Slice 252 of 461 | CT slice
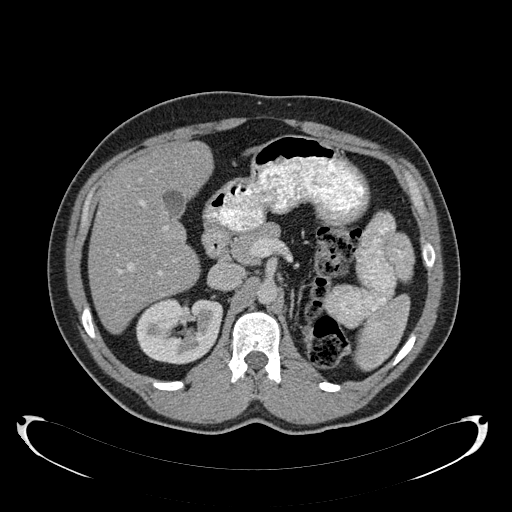
• kidney: 137,299,222,363
• liver: 88,142,211,332